FLAIR MR image.
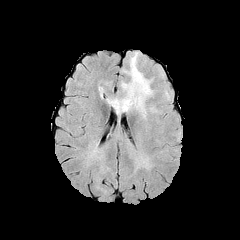
T1-weighted magnetic resonance.
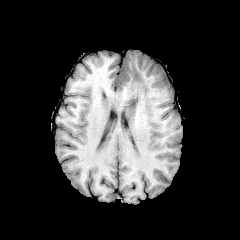
Post-contrast T1-weighted MR image.
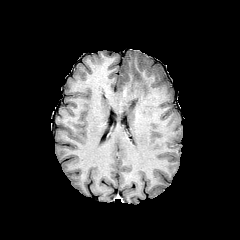
T2-weighted magnetic resonance.
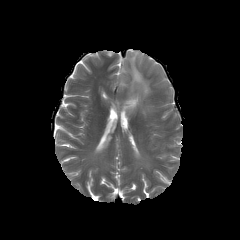
Edema = rect(111, 51, 152, 115).